Slice 201 of 291; Computed tomography; Image size 512x512
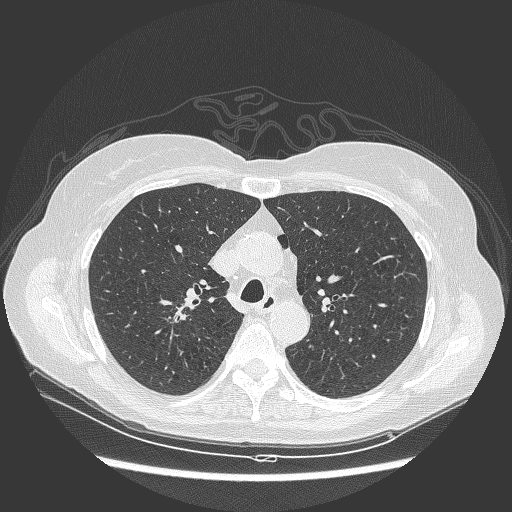 Findings:
* lung tumor: [173, 303, 189, 321]